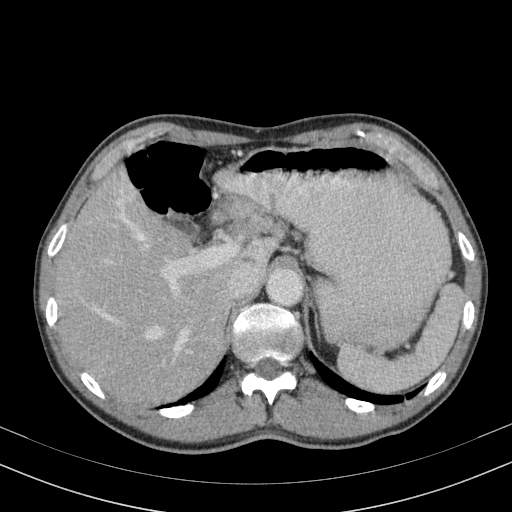

CT slice

Segmented structures:
- liver: x1=57, y1=166, x2=277, y2=407; x1=223, y1=208, x2=229, y2=223